Field of view 386 mm wide, 2.00 mm slice spacing | Liver | CT

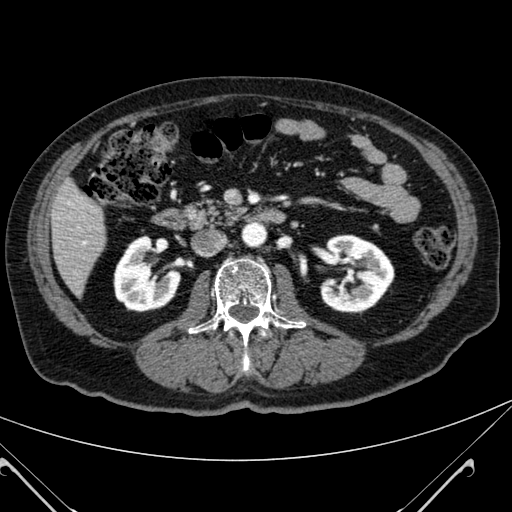 2 kidney regions are located at l=115, t=237, r=179, b=310; l=319, t=236, r=393, b=311. The liver is bounded by l=51, t=181, r=103, b=293.